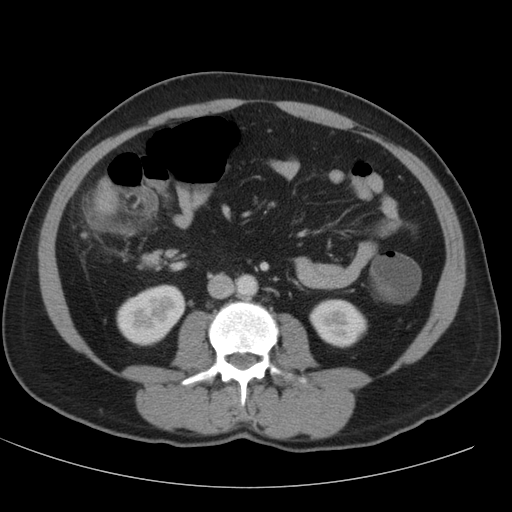

CT. 512x512 px.

Annotated regions:
• kidney: 310 300 365 346, 117 285 184 344